CT

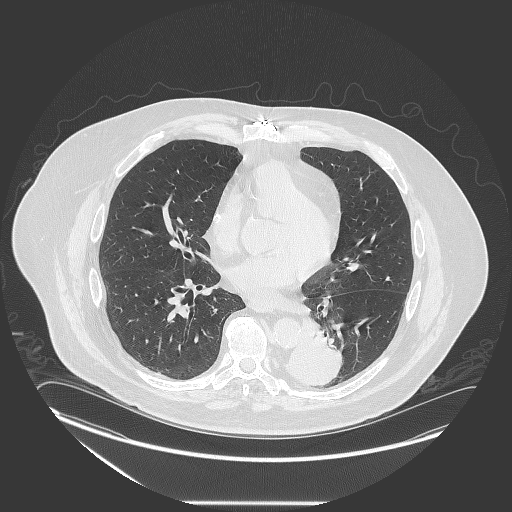
lung tumor: bbox=[286, 313, 344, 388]